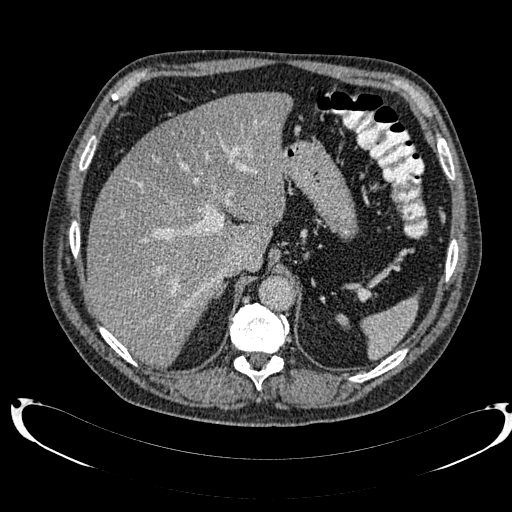

Image size 512x512; Liver; CT slice
• liver lesion: (x1=133, y1=96, x2=243, y2=204)
• liver: (x1=87, y1=92, x2=292, y2=366)